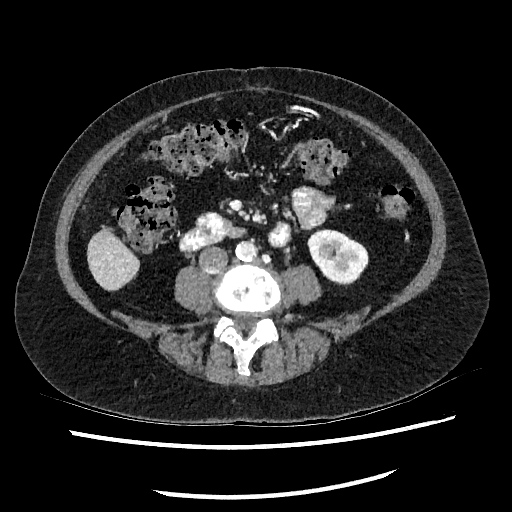 Liver | 512x512 | Computed tomography

Kidney: [309,224,367,282].
Liver: [87,230,137,289].